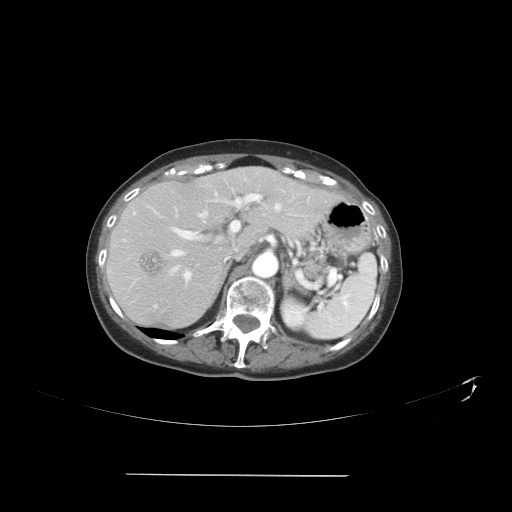

CT, Liver, 512x512

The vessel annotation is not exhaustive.
Findings:
• liver tumor: {"x1": 137, "y1": 249, "x2": 164, "y2": 277}, {"x1": 316, "y1": 205, "x2": 323, "y2": 213}
• hepatic vessel: {"x1": 210, "y1": 198, "x2": 217, "y2": 201}, {"x1": 172, "y1": 250, "x2": 182, "y2": 255}, {"x1": 296, "y1": 242, "x2": 298, "y2": 243}, {"x1": 217, "y1": 236, "x2": 220, "y2": 239}, {"x1": 183, "y1": 270, "x2": 190, "y2": 282}, {"x1": 275, "y1": 203, "x2": 280, "y2": 211}, {"x1": 203, "y1": 220, "x2": 205, "y2": 222}, {"x1": 230, "y1": 221, "x2": 239, "y2": 232}, {"x1": 224, "y1": 193, "x2": 261, "y2": 207}, {"x1": 267, "y1": 236, "x2": 270, "y2": 237}, {"x1": 214, "y1": 191, "x2": 216, "y2": 196}, {"x1": 198, "y1": 211, "x2": 207, "y2": 217}, {"x1": 172, "y1": 227, "x2": 198, "y2": 239}